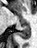

Magnetic resonance

Posterior hippocampus: bounding box (left=16, top=25, right=30, bottom=39).